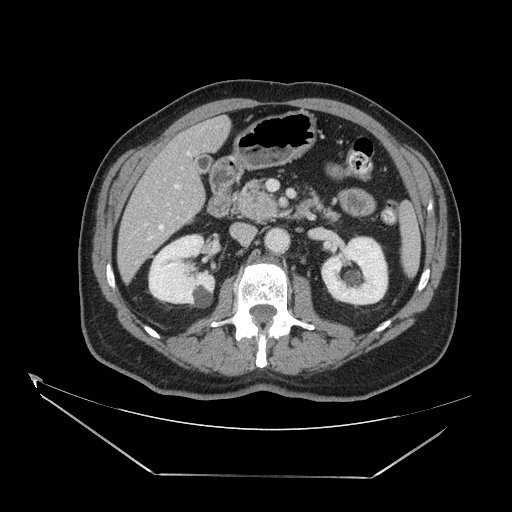

CT image

Segmented structures:
* pancreatic tumor: bbox=[245, 195, 272, 214]
* pancreas: bbox=[311, 191, 339, 221]; bbox=[233, 180, 277, 220]